Head.
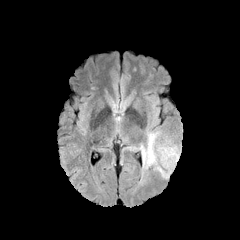
FLAIR magnetic resonance.
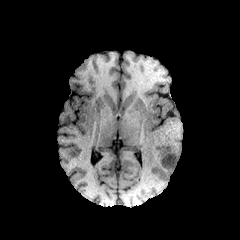
Same slice, T1-weighted MR image.
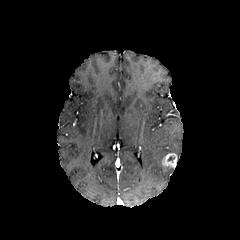
Post-contrast T1-weighted magnetic resonance.
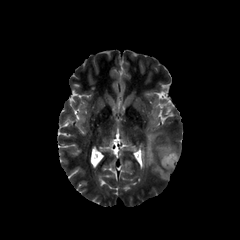
T2-weighted MR image of the same slice.
Annotated regions:
• enhancing tumor: (161,152,177,169)
• edema: (164,148,174,153), (141,132,157,172), (157,167,172,179)